Chest. CT slice. 512x512. 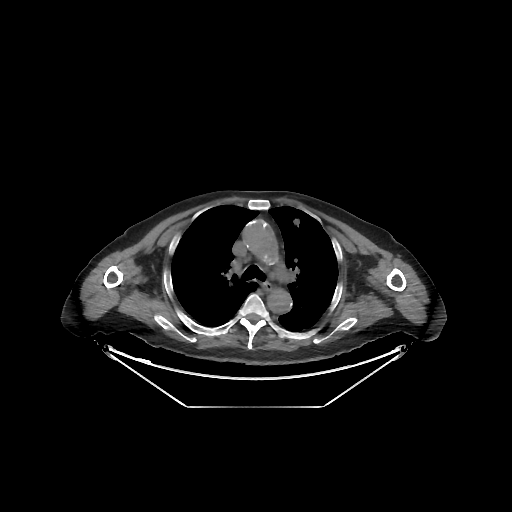
{"lung": ["x1=171, y1=205, x2=266, y2=326", "x1=268, y1=206, x2=338, y2=331"], "bone": ["x1=173, y1=294, x2=315, y2=348", "x1=331, y1=285, x2=342, y2=309", "x1=248, y1=200, x2=269, y2=209", "x1=164, y1=274, x2=172, y2=295", "x1=154, y1=315, x2=196, y2=341", "x1=386, y1=268, x2=405, y2=291", "x1=103, y1=266, x2=122, y2=288", "x1=335, y1=318, x2=356, y2=330"]}